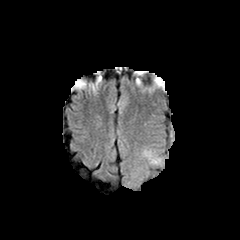
FLAIR magnetic resonance.
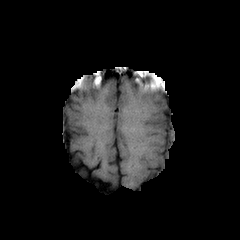
Same slice, T1-weighted magnetic resonance.
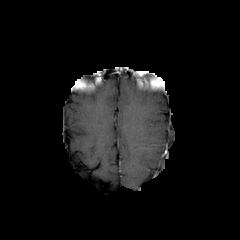
Post-contrast T1-weighted MR image.
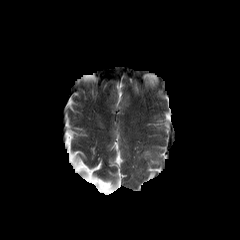
T2-weighted MR image of the same slice.
240x240.
<segmentation>
  <edema>[x1=141, y1=150, x2=165, y2=176]</edema>
</segmentation>